Slice 432 of 826. CT.
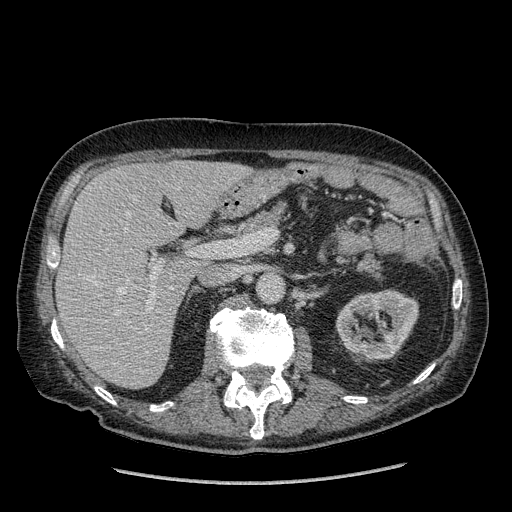
The kidney lies within [336,290,418,360]. The liver lies within [56,160,251,388].